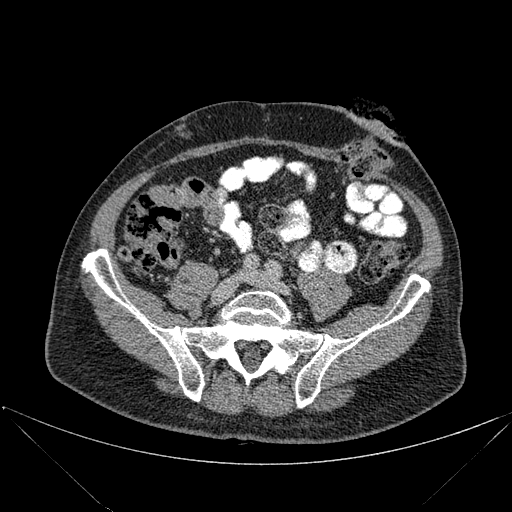

Computed tomography

Segmented structures:
* bone: region(82, 249, 429, 407)